FLAIR magnetic resonance.
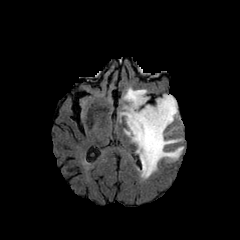
T1-weighted magnetic resonance.
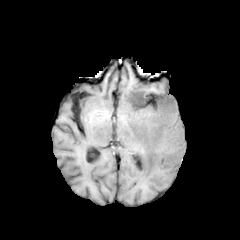
Post-contrast T1-weighted MRI.
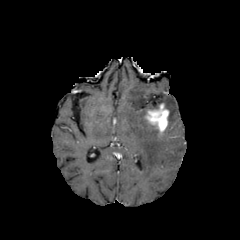
T2-weighted magnetic resonance.
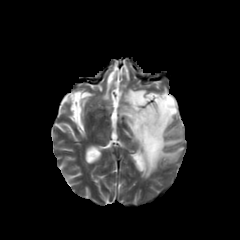
Brain
<segmentation>
  <enhancing_tumor>box=[146, 103, 169, 131]</enhancing_tumor>
  <edema>box=[117, 87, 184, 178]</edema>
</segmentation>